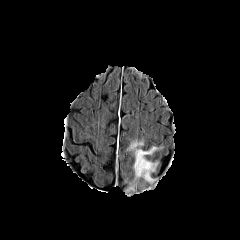
FLAIR MR image.
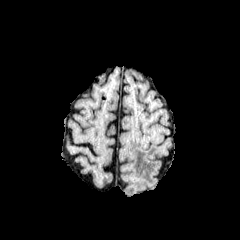
Same slice, T1-weighted magnetic resonance.
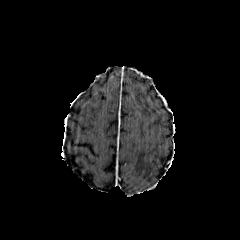
Post-contrast T1-weighted MRI of the same slice.
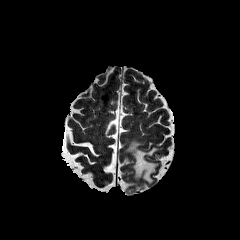
Same slice, T2-weighted MRI.
Image size 240x240; Head
Edema: bounding box (x1=125, y1=140, x2=158, y2=193).